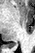 Magnetic resonance

{
  "posterior_hippocampus": [
    "[x1=11, y1=43, x2=15, y2=45]",
    "[x1=17, y1=42, x2=17, y2=45]"
  ]
}